CT; 512x512; Slice index 263 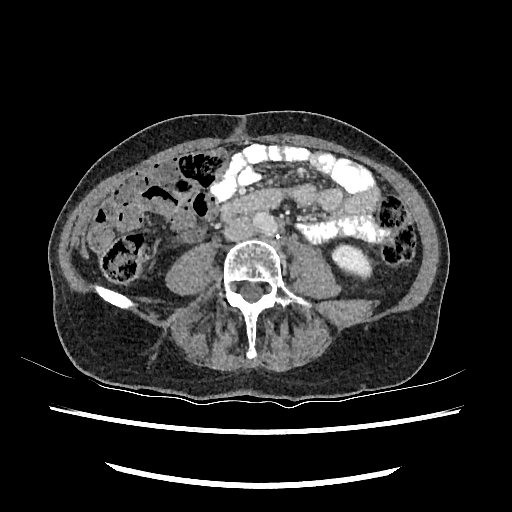

kidney:
  - 333:246:368:273